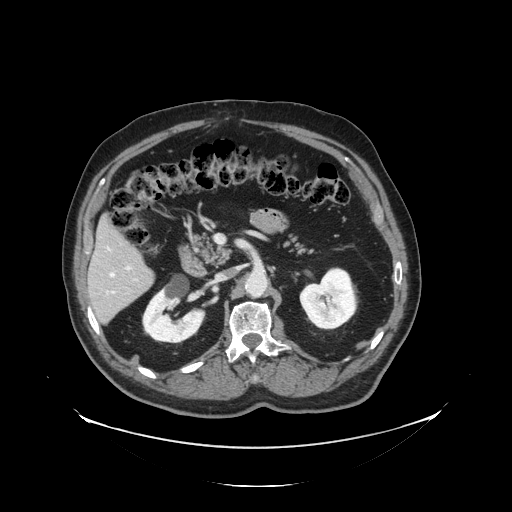
Image size 512x512; CT
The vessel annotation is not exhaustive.
4 hepatic vessel regions are located at x1=107 y1=291 x2=114 y2=293, x1=126 y1=267 x2=130 y2=270, x1=108 y1=248 x2=110 y2=249, x1=110 y1=273 x2=114 y2=277.